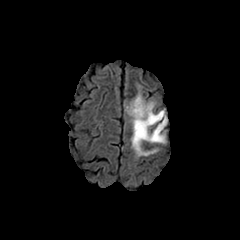
FLAIR MRI.
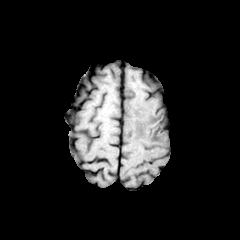
T1-weighted magnetic resonance of the same slice.
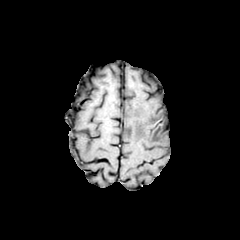
Post-contrast T1-weighted magnetic resonance of the same slice.
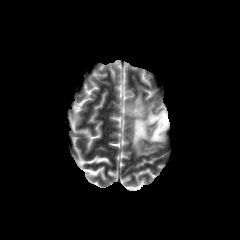
T2-weighted MR image.
<segmentation>
  <edema>[126,93,167,155]</edema>
  <non-enhancing_tumor_core>[148,114,165,139]</non-enhancing_tumor_core>
</segmentation>